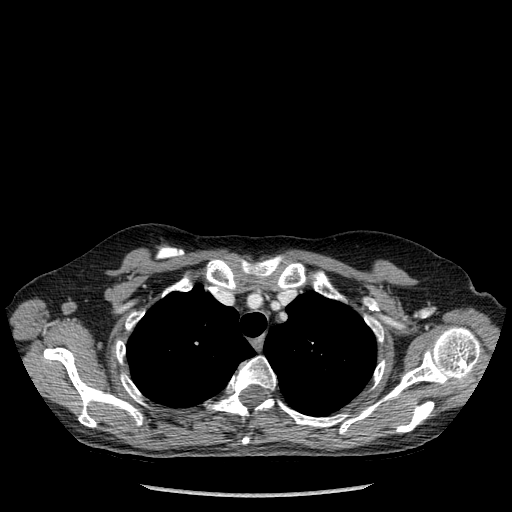

CT image
lung: 126 285 266 407, 264 291 376 416 | bone: 43 347 142 427, 277 261 305 294, 313 271 341 299, 373 360 385 387, 162 276 191 296, 207 356 275 419, 242 436 249 444, 125 311 144 330, 120 373 145 404, 364 315 383 342, 206 259 236 293, 236 256 282 276, 278 327 480 433, 115 340 125 363